Slice 96 of 155.
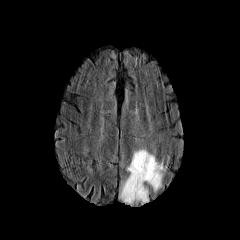
FLAIR MR.
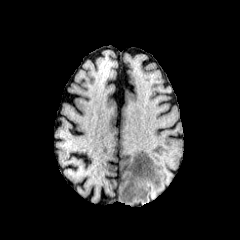
T1-weighted MR.
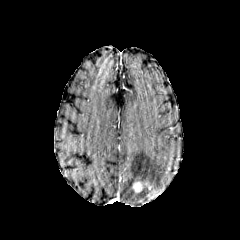
Post-contrast T1-weighted magnetic resonance.
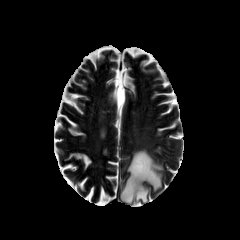
T2-weighted MR of the same slice.
Enhancing tumor: bounding box region(132, 182, 144, 193).
Edema: bounding box region(116, 149, 165, 205).